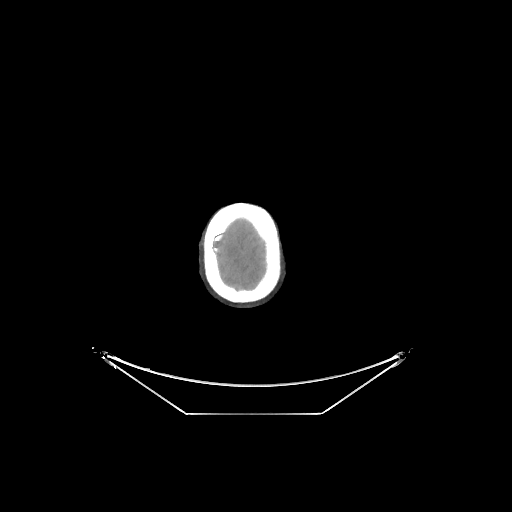

Image size 512x512 | CT image
{"brain": ["left=213, top=219, right=265, bottom=290"]}